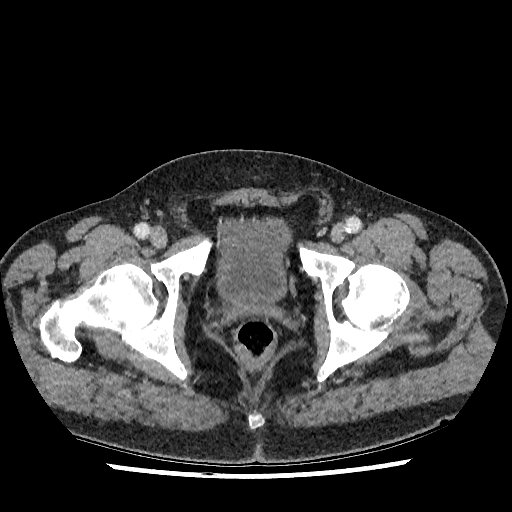
Lower abdomen | CT slice | Image size 512x512

Annotated regions:
* urinary bladder: 216:217:291:309